CT image. Field of view 500 mm wide, 2.50 mm slice spacing.

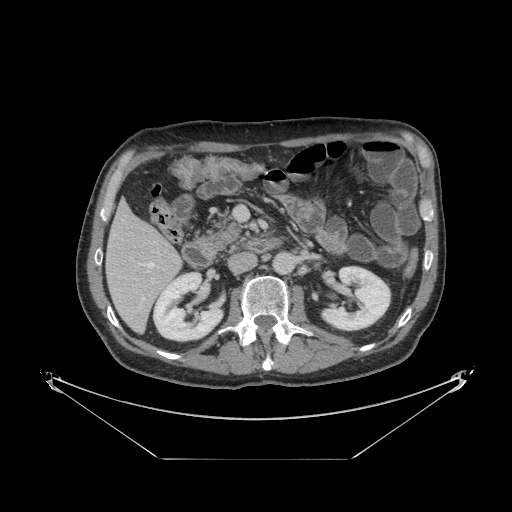

Pancreas: (204, 211, 241, 251).